Slice 13 of 39. Medial temporal lobe. Magnetic resonance. Image size 34x49. 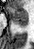
Posterior hippocampus — (x1=16, y1=24, x2=26, y2=27).
Anterior hippocampus — (x1=8, y1=7, x2=27, y2=23).